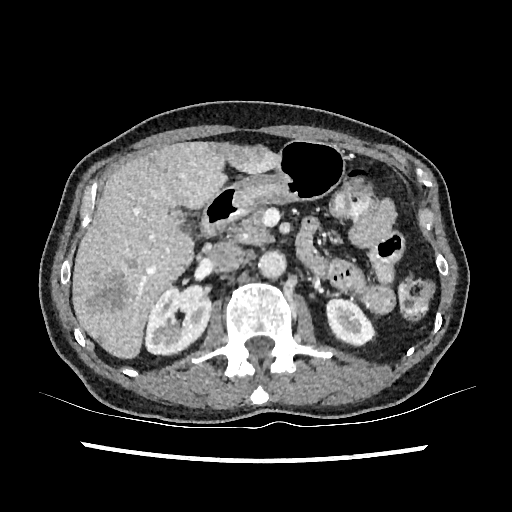 Abdomen | CT image

<segmentation>
  <liver>x1=234 y1=151 x2=279 y2=172, x1=72 y1=142 x2=226 y2=357</liver>
  <kidney>x1=146 y1=285 x2=211 y2=354, x1=327 y1=299 x2=373 y2=344</kidney>
  <focal_liver_lesion>x1=207 y1=142 x2=267 y2=165, x1=87 y1=272 x2=127 y2=310, x1=127 y1=259 x2=136 y2=268</focal_liver_lesion>
</segmentation>